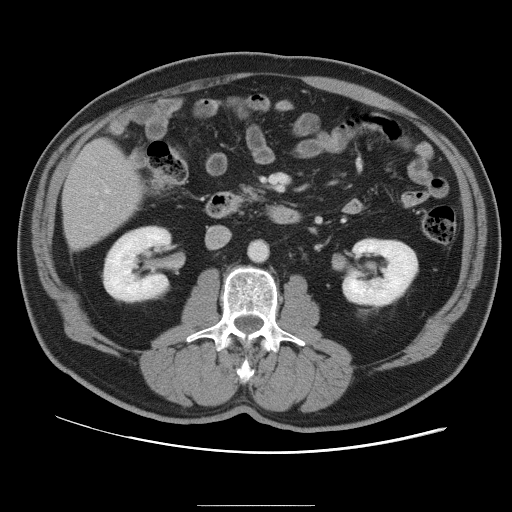 CT slice. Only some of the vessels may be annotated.
Findings:
- hepatic vessel: x1=105 y1=190 x2=109 y2=192, x1=95 y1=192 x2=97 y2=194, x1=100 y1=203 x2=102 y2=209, x1=86 y1=226 x2=90 y2=227